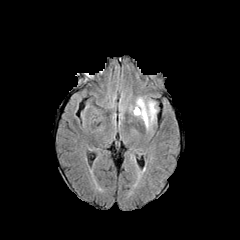
FLAIR magnetic resonance.
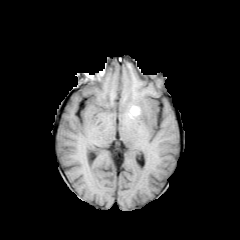
T1-weighted MR.
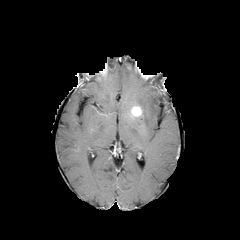
Same slice, post-contrast T1-weighted MRI.
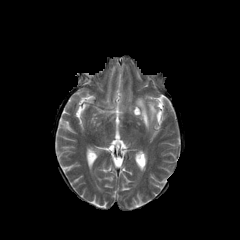
T2-weighted MR image of the same slice.
Enhancing tumor = [x1=131, y1=105, x2=142, y2=116].
Edema = [x1=136, y1=98, x2=156, y2=128].